Head
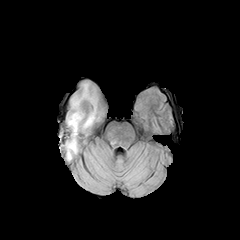
FLAIR MR.
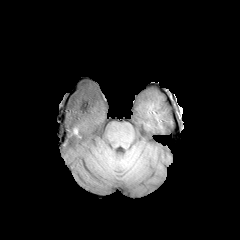
Same slice, T1-weighted MR image.
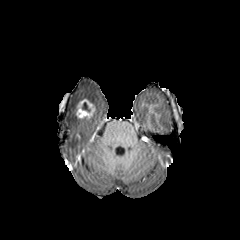
Post-contrast T1-weighted MR of the same slice.
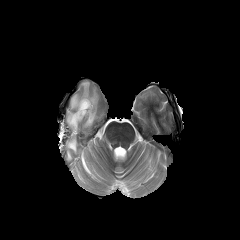
Same slice, T2-weighted MR.
Edema — x1=62 y1=83 x2=99 y2=161.
Non-enhancing tumor core — x1=82 y1=101 x2=90 y2=111.
Enhancing tumor — x1=76 y1=99 x2=94 y2=119.